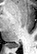 MRI slice; Hippocampus
• posterior hippocampus: box=[9, 43, 19, 47]